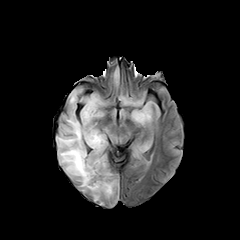
FLAIR MRI.
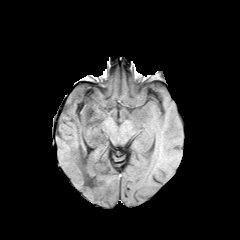
T1-weighted MR of the same slice.
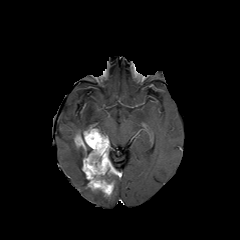
Post-contrast T1-weighted MR image of the same slice.
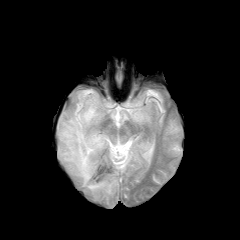
T2-weighted MR.
Head. 240x240.
2 non-enhancing tumor core regions are bounded by (94, 158, 120, 187), (79, 146, 92, 166). 3 edema regions are located at (121, 98, 151, 124), (56, 90, 107, 201), (134, 144, 150, 154). The enhancing tumor is at (74, 126, 113, 195).